Field of view 368 mm wide, 2.50 mm slice spacing | 512x512 | Liver | Computed tomography

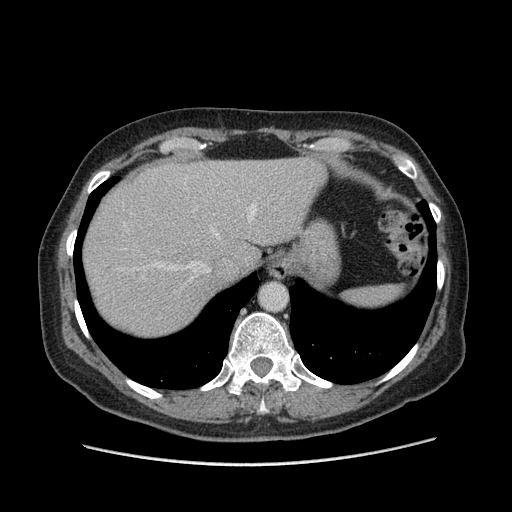

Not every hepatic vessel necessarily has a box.
Hepatic vessel — [x1=211, y1=228, x2=220, y2=239], [x1=248, y1=203, x2=257, y2=221], [x1=136, y1=260, x2=210, y2=282], [x1=208, y1=192, x2=219, y2=194], [x1=135, y1=247, x2=137, y2=249].